MR image. 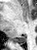

Posterior hippocampus: [13,36,25,44].